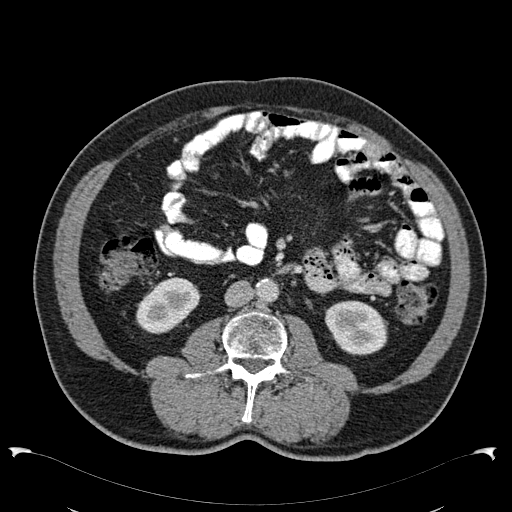

CT image, Abdomen, 512x512
<segmentation>
  <kidney>325 301 386 354, 136 277 198 333</kidney>
</segmentation>